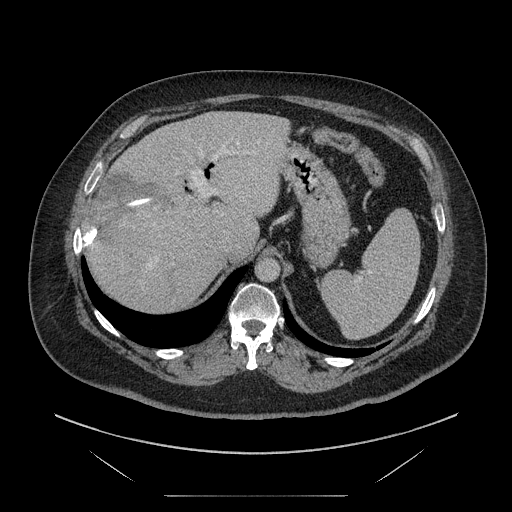

Image size 512x512; CT; Abdomen
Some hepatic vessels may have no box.
Liver tumor at bbox(98, 172, 172, 220).
Hepatic vessel at bbox(187, 196, 191, 200); bbox(189, 168, 217, 201); bbox(192, 211, 193, 213); bbox(243, 151, 247, 153); bbox(211, 144, 237, 159).